CT scan slice 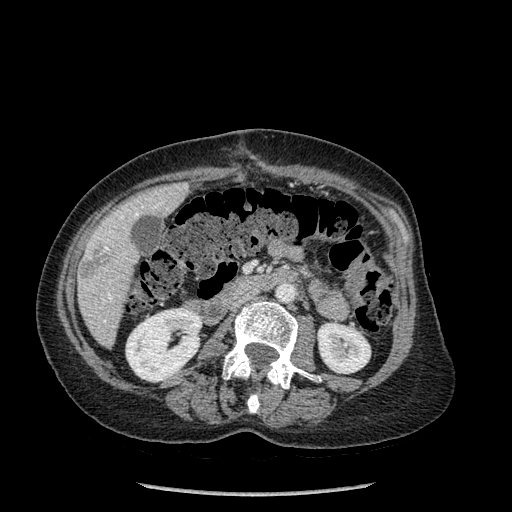

Kidney — x1=318, y1=323, x2=370, y2=373; x1=126, y1=308, x2=201, y2=381.
Liver — x1=78, y1=182, x2=188, y2=347.
Bone — x1=247, y1=393, x2=259, y2=412; x1=223, y1=300, x2=313, y2=388.
Focal liver lesion — x1=80, y1=248, x2=110, y2=277.